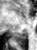
MR image. 37x50. Hippocampus.
The posterior hippocampus is bounded by left=16, top=32, right=26, bottom=42.